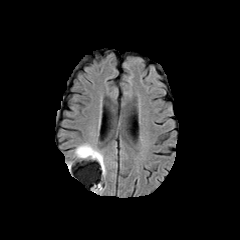
FLAIR MRI.
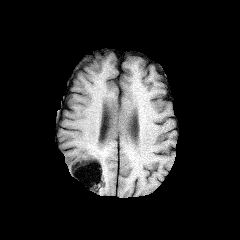
T1-weighted MR image of the same slice.
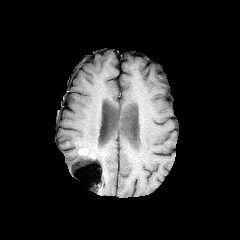
Post-contrast T1-weighted MR image.
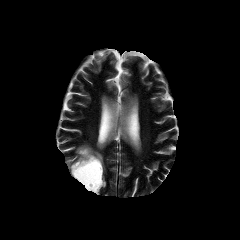
T2-weighted MR of the same slice.
240x240. Brain.
enhancing tumor: (left=78, top=148, right=96, bottom=157) | non-enhancing tumor core: (left=80, top=153, right=101, bottom=171) | edema: (left=74, top=143, right=106, bottom=177)